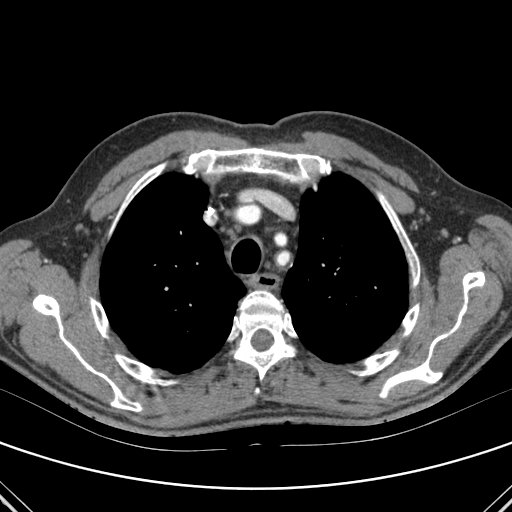
Image size 512x512 | Computed tomography
Lung: (x1=282, y1=172, x2=407, y2=363), (x1=100, y1=173, x2=246, y2=373).
Bone: (x1=402, y1=304, x2=419, y2=335), (x1=359, y1=349, x2=398, y2=375), (x1=90, y1=298, x2=108, y2=338), (x1=228, y1=290, x2=296, y2=379), (x1=183, y1=148, x2=330, y2=181), (x1=116, y1=163, x2=165, y2=221), (x1=115, y1=354, x2=172, y2=384), (x1=378, y1=192, x2=419, y2=286), (x1=379, y1=271, x2=485, y2=397), (x1=33, y1=294, x2=142, y2=411).